Liver; Computed tomography; 512x512 px; Image width 333 mm 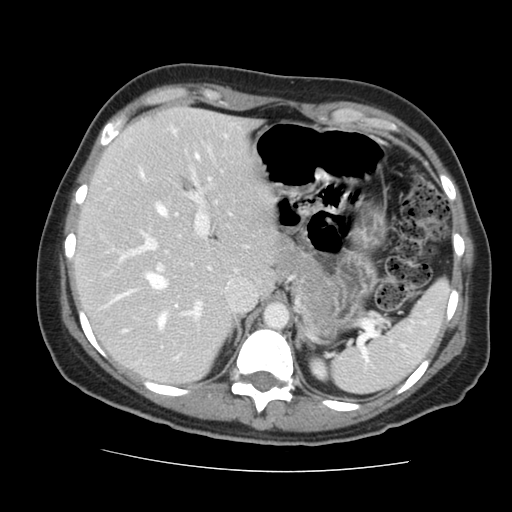 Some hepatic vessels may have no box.
Hepatic vessel: <box>120,236,155,260</box>, <box>195,155,198,158</box>, <box>172,129,173,132</box>, <box>111,291,131,301</box>, <box>185,302,201,317</box>, <box>208,178,209,180</box>, <box>157,313,165,327</box>, <box>146,265,165,288</box>, <box>123,330,125,331</box>, <box>195,213,207,234</box>, <box>191,195,197,200</box>.